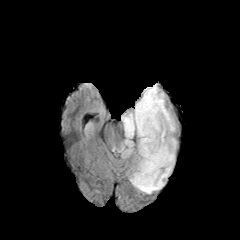
FLAIR MRI.
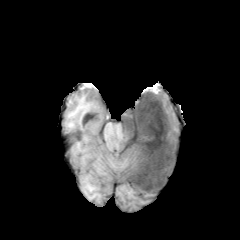
T1-weighted MRI.
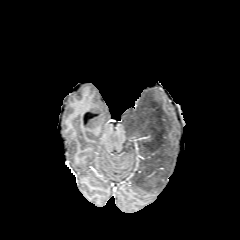
Post-contrast T1-weighted MR.
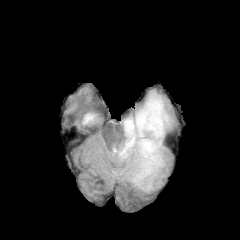
T2-weighted magnetic resonance.
Head
Segmented structures:
* edema: [121,111,131,119], [134,86,175,193], [118,146,137,177], [120,122,129,144]
* non-enhancing tumor core: [122,96,171,192]